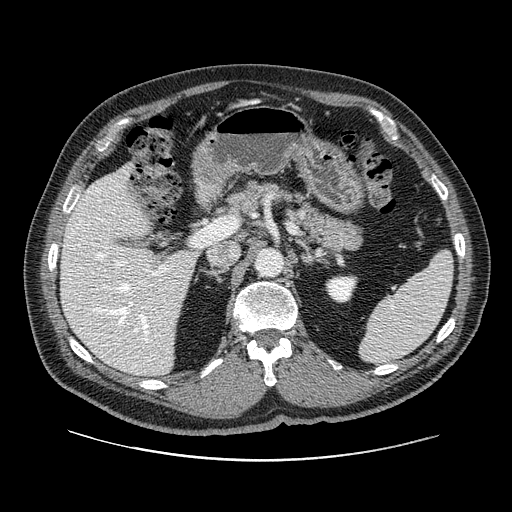
CT scan slice
pancreas:
  - 208,180,367,250